FLAIR MRI.
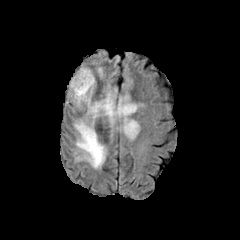
T1-weighted MR image.
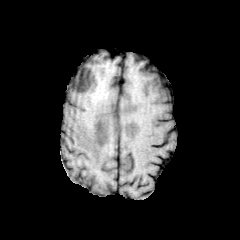
Post-contrast T1-weighted MR image.
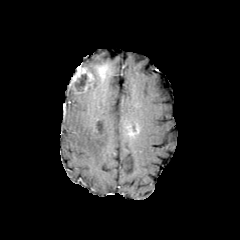
T2-weighted MR image.
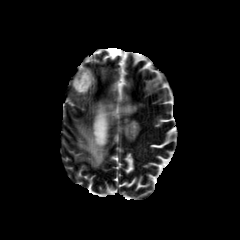
Head.
The enhancing tumor is at 70, 67, 93, 84. The edema is bounded by 74, 77, 138, 168. The non-enhancing tumor core is bounded by 70, 74, 93, 93.